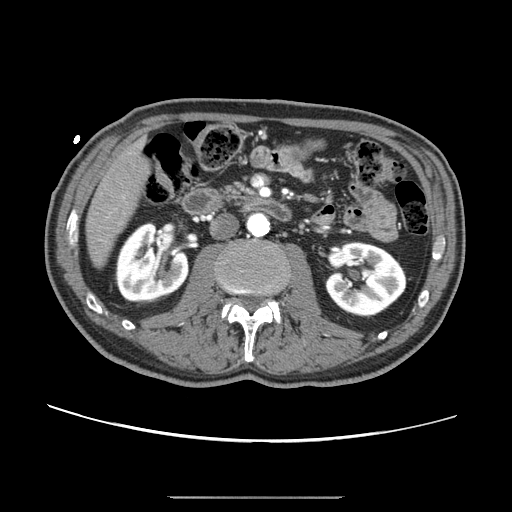
Abdomen. CT.
Pancreas: 223 182 252 202.